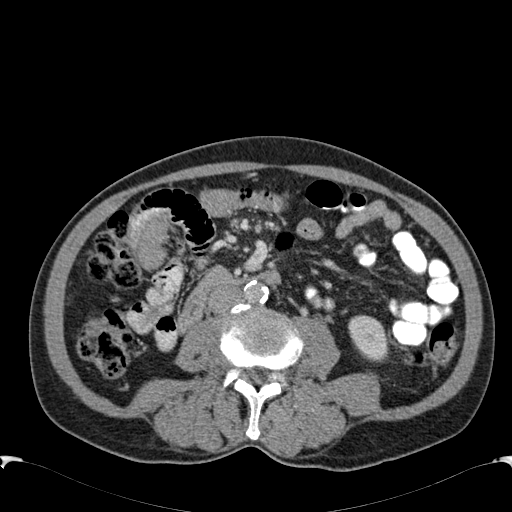

512x512 px. Abdomen. CT.
Kidney — left=347, top=316, right=386, bottom=359.